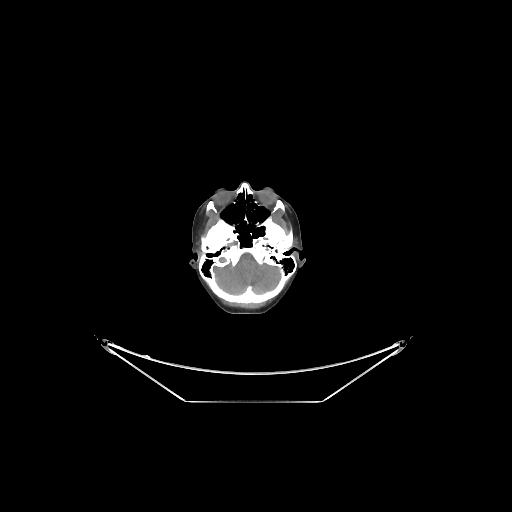

CT image | Brain

{
  "brain": [
    "(226,238,237,246)",
    "(213,252,281,295)"
  ]
}